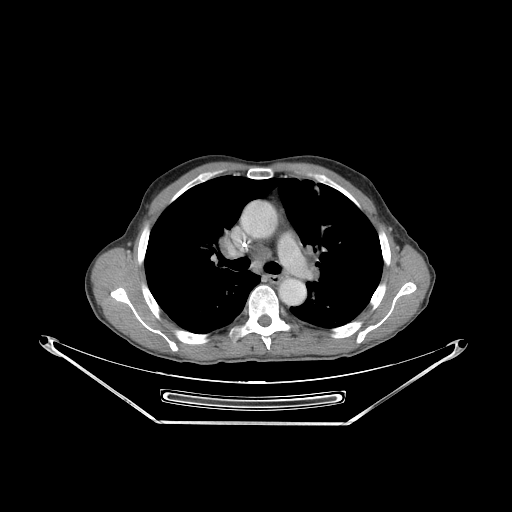
Thorax | CT slice | Image size 512x512
12 bone regions are located at (172, 183, 191, 200), (247, 168, 272, 178), (111, 288, 177, 350), (336, 186, 357, 204), (176, 331, 206, 343), (142, 285, 160, 319), (357, 282, 415, 342), (242, 285, 289, 349), (333, 322, 360, 337), (138, 228, 148, 262), (379, 232, 390, 264), (371, 285, 385, 308). The lung is located at (145, 175, 382, 333).